CT scan slice; Slice 185/410
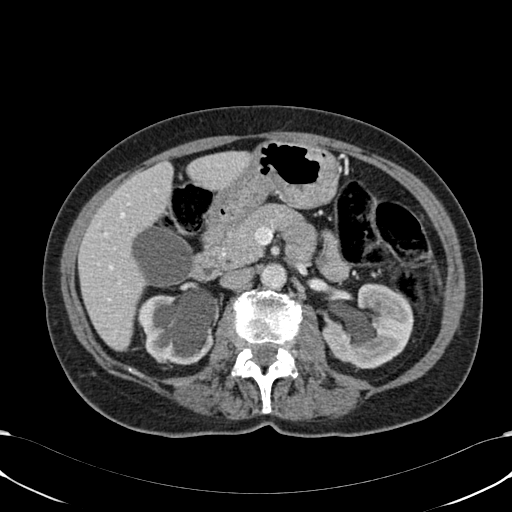 Liver: left=79, top=161, right=172, bottom=350; left=188, top=150, right=252, bottom=188.
Kidney: left=323, top=284, right=413, bottom=367; left=136, top=288, right=217, bottom=363.